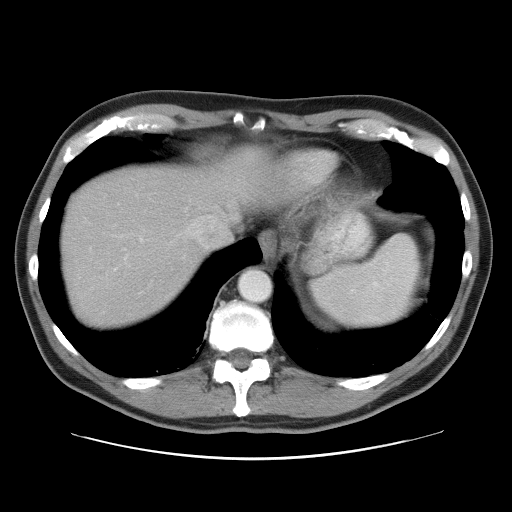
Computed tomography
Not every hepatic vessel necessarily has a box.
4 hepatic vessel regions are bounded by l=186, t=217, r=204, b=244; l=140, t=238, r=141, b=240; l=185, t=209, r=187, b=210; l=124, t=257, r=125, b=259.